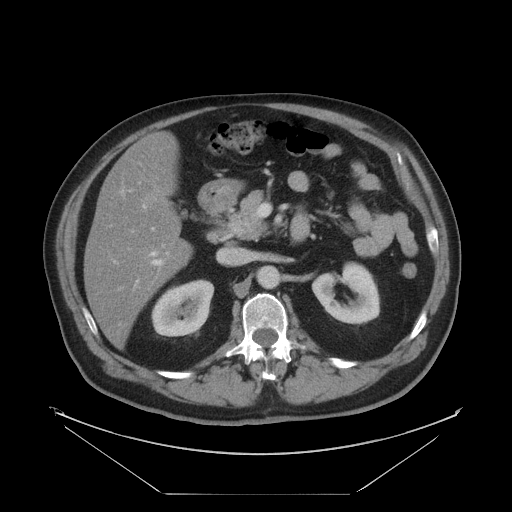 Abdomen | CT slice
pancreas: [235,189,266,236]